Abdomen; CT slice

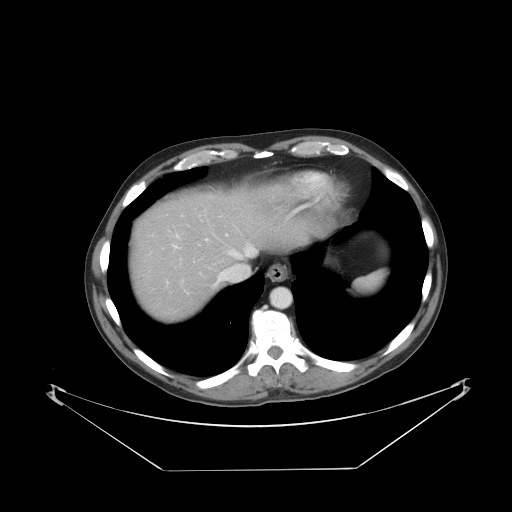

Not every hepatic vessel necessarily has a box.
9 hepatic vessel regions are located at 228,245,256,259; 172,244,179,250; 205,238,208,241; 216,275,220,283; 180,257,181,259; 181,281,183,282; 166,281,168,284; 199,272,201,274; 175,235,178,237.